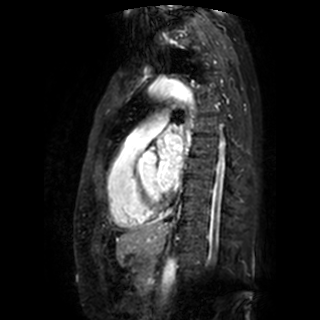
Heart | MR image | Image size 320x320
The left atrium lies within <box>156,134,182,192</box>.